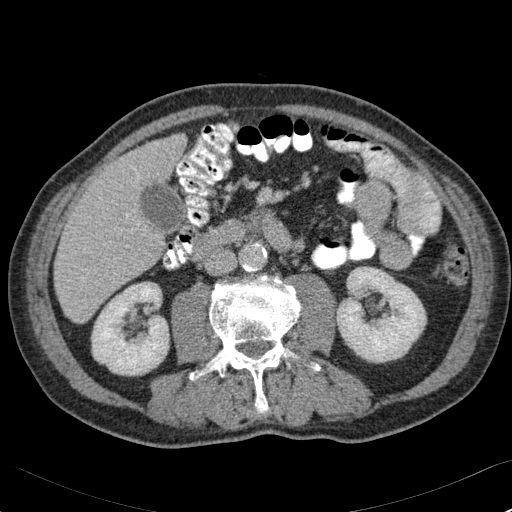

Image size 512x512 | Computed tomography

Kidney = {"x1": 92, "y1": 283, "x2": 168, "y2": 374}, {"x1": 337, "y1": 267, "x2": 425, "y2": 362}.
Liver = {"x1": 175, "y1": 136, "x2": 186, "y2": 147}, {"x1": 55, "y1": 139, "x2": 179, "y2": 321}.